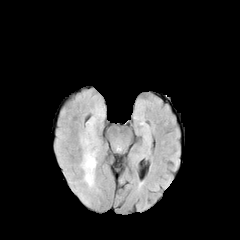
FLAIR MRI.
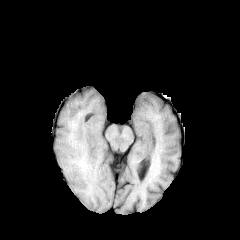
T1-weighted MRI.
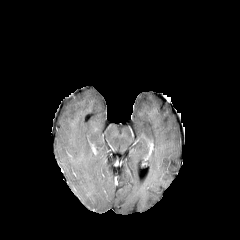
Post-contrast T1-weighted MR image.
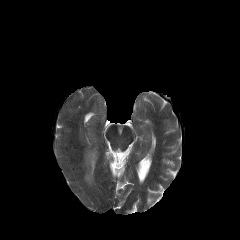
T2-weighted magnetic resonance.
edema:
  - [86,173,92,185]
  - [85,154,95,171]